Field of view 340 mm wide, 1.50 mm slice spacing. CT. 512x512. Liver.
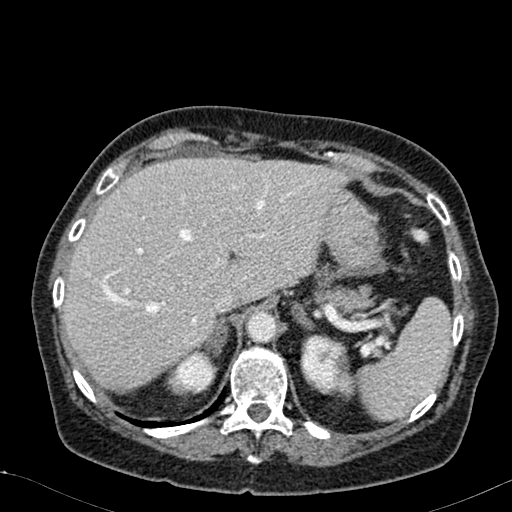

Liver = left=64, top=158, right=349, bottom=389.
Kidney = left=302, top=335, right=351, bottom=392; left=169, top=351, right=211, bottom=392.